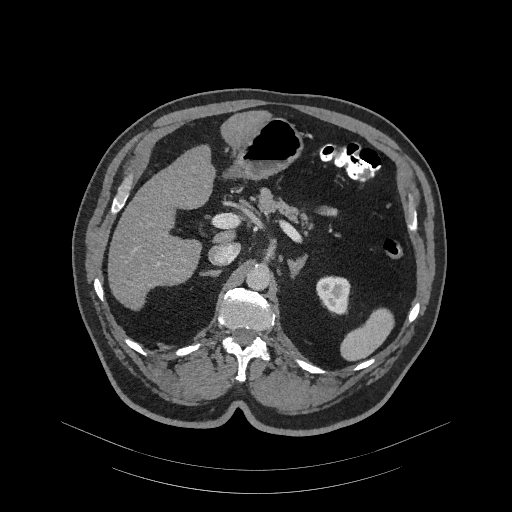

CT slice; 512x512 px

The pancreas is located at 257, 188, 311, 228.